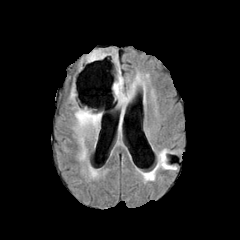
FLAIR MRI.
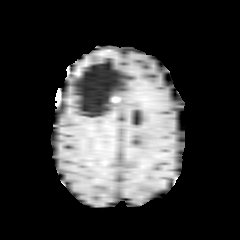
T1-weighted MRI.
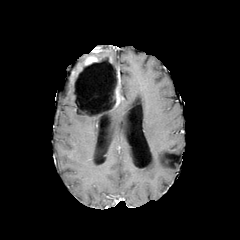
Post-contrast T1-weighted MR image.
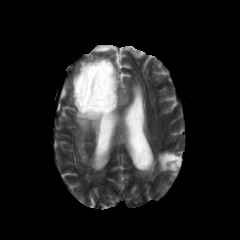
T2-weighted MR image of the same slice.
240x240
<segmentation>
  <edema>[71, 108, 101, 160], [69, 88, 76, 105], [117, 72, 141, 136], [158, 150, 173, 171]</edema>
  <enhancing_tumor>[86, 54, 98, 63], [115, 85, 123, 103]</enhancing_tumor>
  <non-enhancing_tumor_core>[74, 68, 118, 116]</non-enhancing_tumor_core>
</segmentation>